512x512 px, CT slice
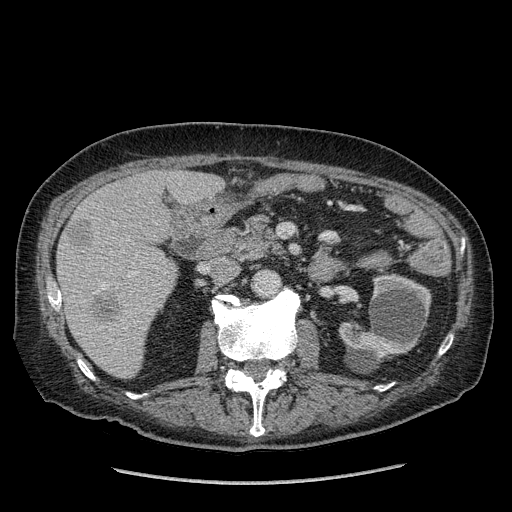
The liver is located at (left=57, top=170, right=223, bottom=379). 2 liver lesion regions appear at (left=68, top=218, right=92, bottom=245), (left=92, top=291, right=120, bottom=321). 2 kidney regions are located at (left=372, top=274, right=430, bottom=312), (left=339, top=322, right=417, bottom=357).